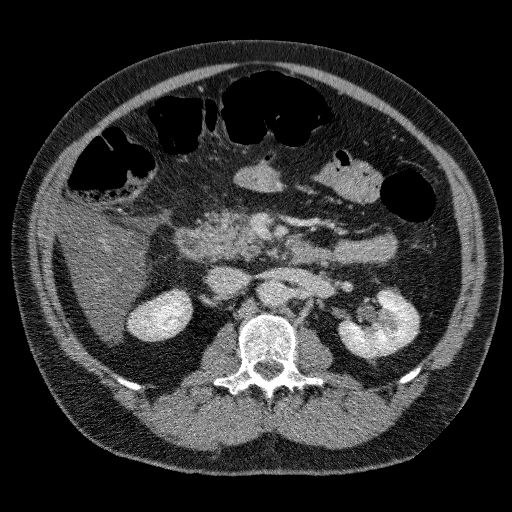
CT scan slice | Liver

Liver — left=59, top=205, right=144, bottom=340.
Liver lesion — left=125, top=234, right=144, bottom=253.
Kidney — left=340, top=291, right=417, bottom=356; left=128, top=291, right=189, bottom=337.